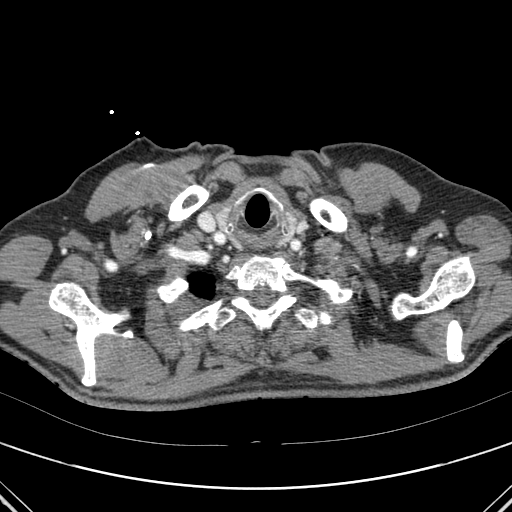 CT scan slice. Image size 512x512.

<segmentation>
  <bone>[x1=168, y1=184, x2=209, y2=221], [x1=157, y1=277, x2=187, y2=302], [x1=392, y1=257, x2=474, y2=319], [x1=310, y1=198, x2=347, y2=232], [x1=295, y1=309, x2=331, y2=328], [x1=407, y1=247, x2=416, y2=256], [x1=226, y1=256, x2=352, y2=329], [x1=49, y1=283, x2=132, y2=386], [x1=446, y1=320, x2=463, y2=362], [x1=179, y1=300, x2=235, y2=330]</bone>
  <lung>[x1=188, y1=272, x2=214, y2=299]</lung>
</segmentation>